CT scan slice; Slice index 215
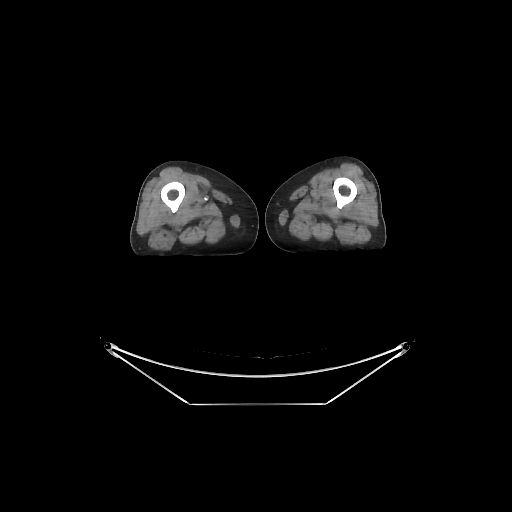

<segmentation>
  <bone>l=161, t=181, r=184, b=212; l=333, t=177, r=356, b=208</bone>
</segmentation>